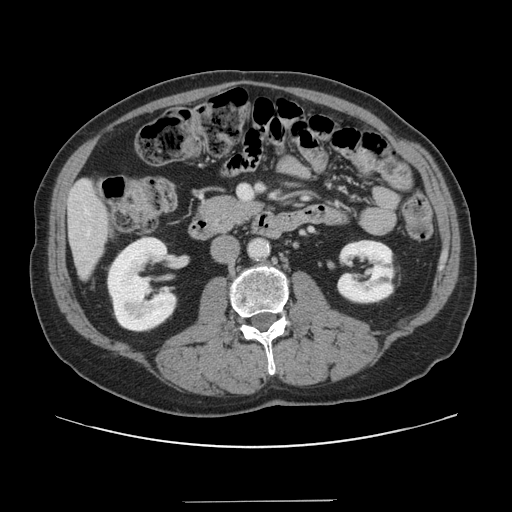
Abdomen. CT slice.

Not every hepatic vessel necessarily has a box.
Annotated regions:
* hepatic vessel: x1=239, y1=185, x2=250, y2=198